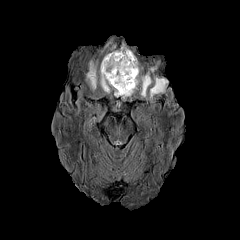
FLAIR MR image.
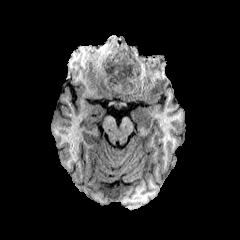
T1-weighted magnetic resonance of the same slice.
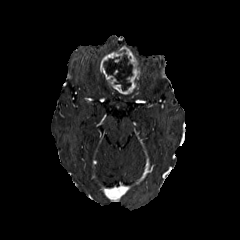
Post-contrast T1-weighted MR image.
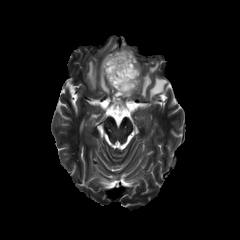
Same slice, T2-weighted MRI.
Head | Image size 240x240
<segmentation>
  <enhancing_tumor>x1=99, y1=45, x2=140, y2=96</enhancing_tumor>
  <edema>x1=141, y1=72, x2=151, y2=97; x1=100, y1=73, x2=109, y2=93; x1=85, y1=60, x2=98, y2=90; x1=94, y1=40, x2=115, y2=55; x1=149, y1=77, x2=168, y2=102</edema>
  <non-enhancing_tumor_core>x1=102, y1=55, x2=132, y2=91</non-enhancing_tumor_core>
</segmentation>